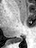

MRI slice; Medial temporal lobe

Posterior hippocampus = 12,37,22,42.